Slice 110/155
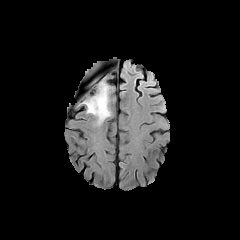
FLAIR MRI.
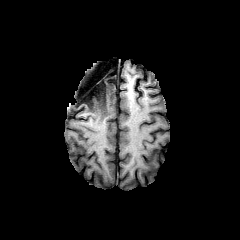
T1-weighted MR of the same slice.
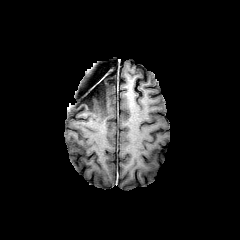
Post-contrast T1-weighted MRI of the same slice.
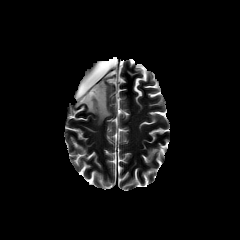
T2-weighted magnetic resonance.
Segmented structures:
- edema: rect(82, 82, 111, 125)
- non-enhancing tumor core: rect(82, 82, 105, 105)